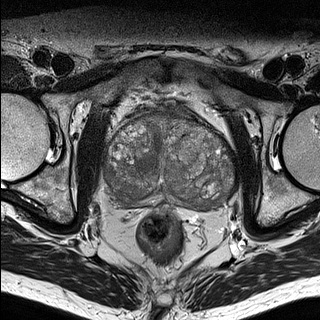
T2-weighted MR.
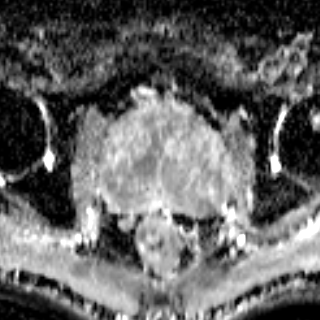
ADC MR image.
Prostate
{"prostate_transition_zone": ["rect(104, 111, 237, 209)"], "prostate_peripheral_zone": ["rect(104, 182, 205, 209)"]}